CT scan slice; 512x512 px

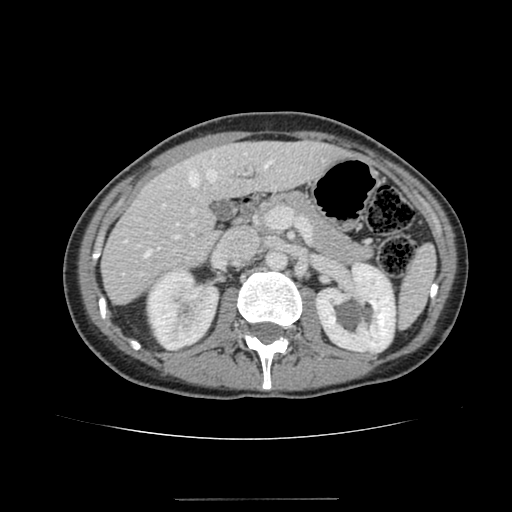 kidney:
  - bbox(148, 269, 217, 349)
  - bbox(316, 263, 395, 352)
liver:
  - bbox(101, 141, 348, 305)